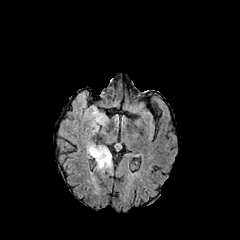
FLAIR magnetic resonance.
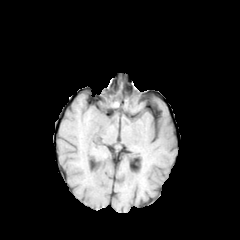
T1-weighted magnetic resonance of the same slice.
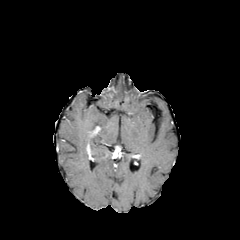
Post-contrast T1-weighted MR.
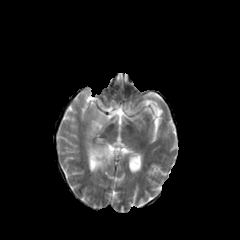
T2-weighted magnetic resonance.
240x240 px
The edema is located at box=[86, 105, 112, 172].